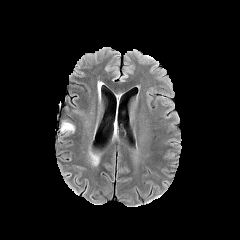
FLAIR MR image.
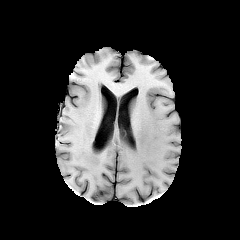
Same slice, T1-weighted MR image.
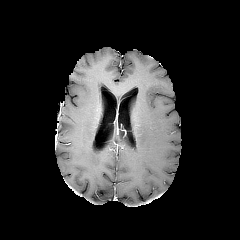
Same slice, post-contrast T1-weighted magnetic resonance.
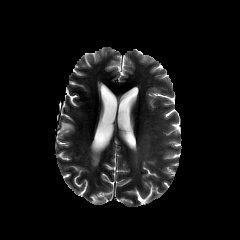
T2-weighted MRI of the same slice.
Image size 240x240.
edema:
  - (60, 122, 71, 133)
  - (89, 152, 98, 165)